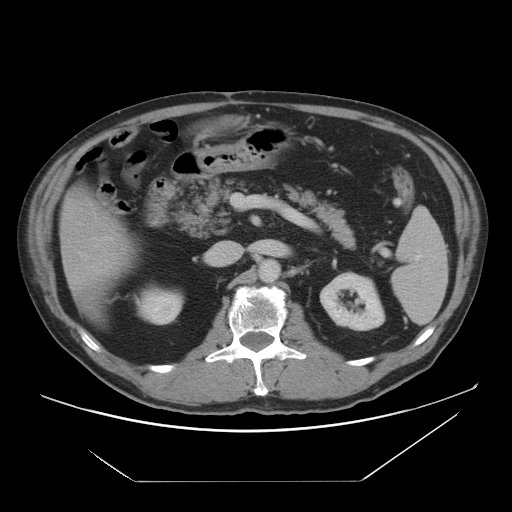 CT scan slice

kidney: bbox(142, 294, 179, 323); bbox(321, 273, 383, 329) | liver: bbox(60, 188, 133, 318); bbox(196, 128, 213, 140)